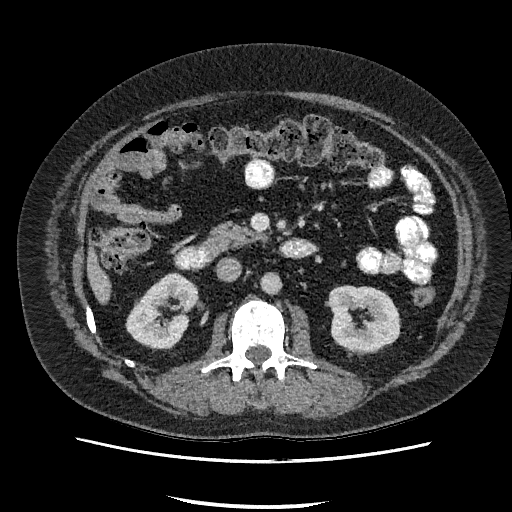
Liver, Image size 512x512, Computed tomography
The liver lies within region(86, 251, 110, 302). 2 kidney regions appear at region(330, 286, 398, 350); region(127, 275, 196, 347).